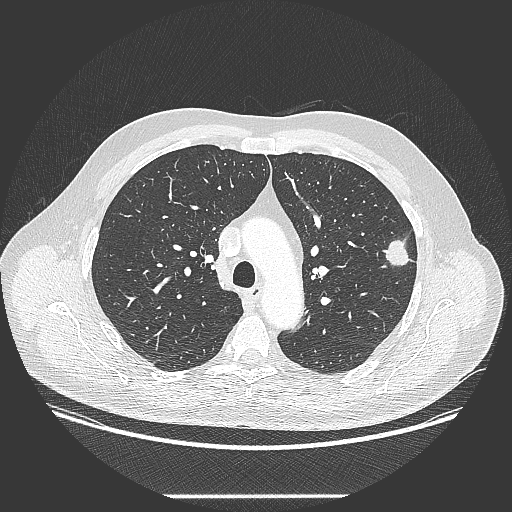

CT
Findings:
- lung tumor: (386, 240, 409, 265)